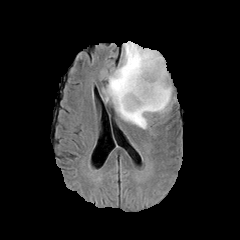
FLAIR MRI.
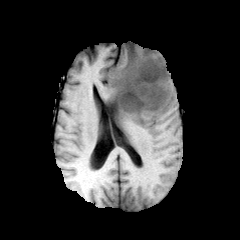
T1-weighted MRI of the same slice.
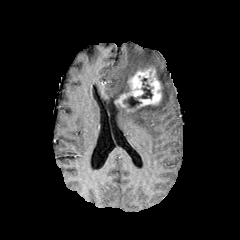
Post-contrast T1-weighted MR image.
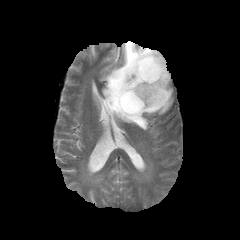
T2-weighted MR of the same slice.
Head
Non-enhancing tumor core = x1=141 y1=78 x2=152 y2=98, x1=123 y1=96 x2=141 y2=107.
Edema = x1=103 y1=41 x2=173 y2=129.
Enhancing tumor = x1=114 y1=66 x2=162 y2=112.